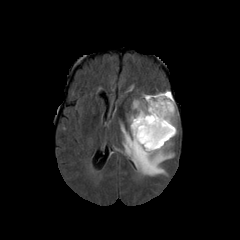
FLAIR MR.
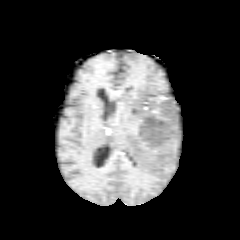
T1-weighted MRI.
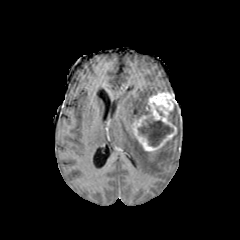
Post-contrast T1-weighted magnetic resonance.
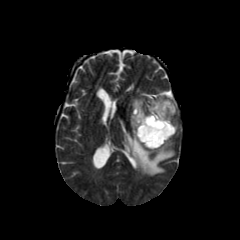
T2-weighted MR image of the same slice.
Image size 240x240
{
  "non-enhancing_tumor_core": [
    "138 116 173 146"
  ],
  "edema": [
    "121 99 174 175"
  ],
  "enhancing_tumor": [
    "131 91 177 152"
  ]
}